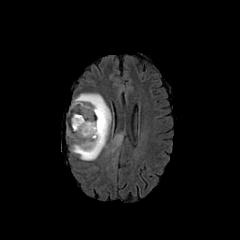
FLAIR MRI.
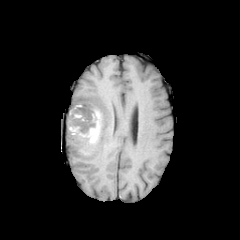
T1-weighted MR image of the same slice.
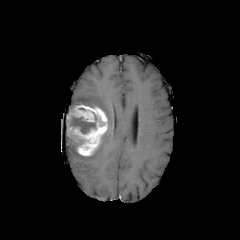
Post-contrast T1-weighted magnetic resonance.
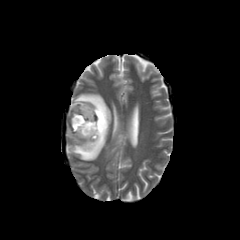
T2-weighted MRI.
Brain
{"enhancing_tumor": ["(left=66, top=104, right=108, bottom=156)"], "edema": ["(left=70, top=93, right=112, bottom=160)"], "non-enhancing_tumor_core": ["(left=70, top=116, right=95, bottom=133)"]}